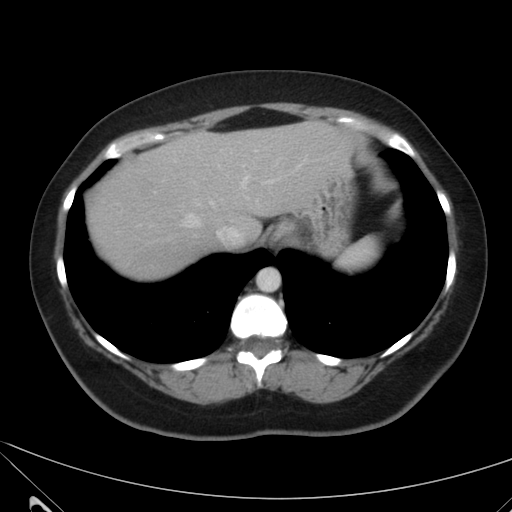 CT image, Liver
liver:
  - box=[88, 121, 351, 278]